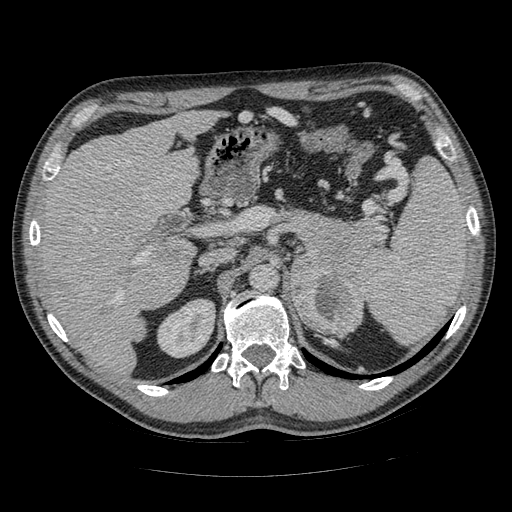

Computed tomography
Pancreas at 289 212 380 272.
Pancreatic tumor at 291 254 363 335.